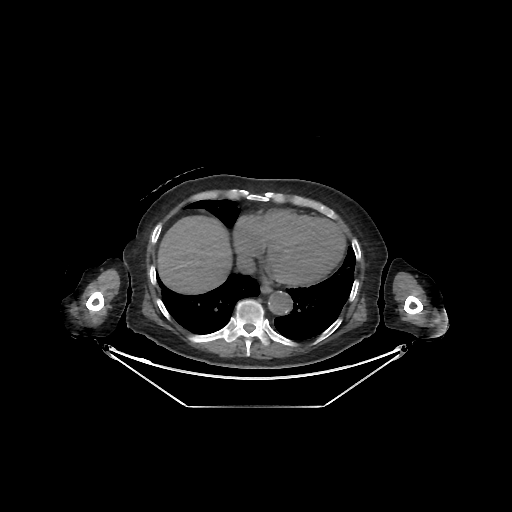
CT image
{
  "bone": [
    "<bbox>352, 240, 360, 258</bbox>",
    "<bbox>350, 281, 358, 300</bbox>",
    "<bbox>150, 266, 155, 283</bbox>",
    "<bbox>86, 291, 103, 311</bbox>",
    "<bbox>247, 193, 274, 200</bbox>",
    "<bbox>317, 320, 341, 341</bbox>",
    "<bbox>190, 300, 293, 355</bbox>",
    "<bbox>157, 299, 169, 318</bbox>",
    "<bbox>404, 296, 422, 314</bbox>",
    "<bbox>152, 225, 160, 242</bbox>"
  ],
  "lung": [
    "<bbox>183, 199, 242, 228</bbox>",
    "<bbox>274, 245, 355, 341</bbox>",
    "<bbox>156, 272, 260, 334</bbox>"
  ],
  "liver": [
    "<bbox>158, 216, 231, 294</bbox>"
  ]
}